CT image | Abdomen

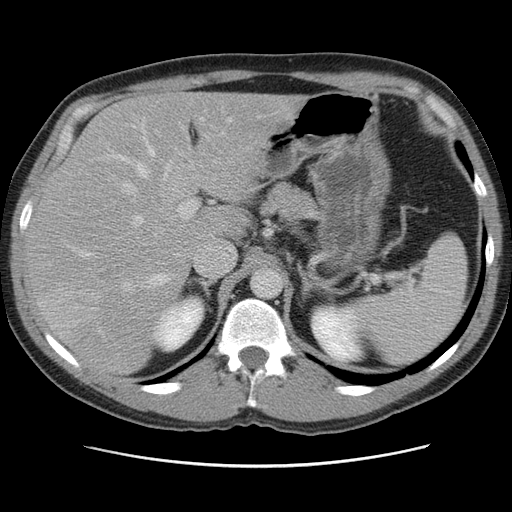 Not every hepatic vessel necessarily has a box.
Largest 15 of 25 hepatic vessel regions — <box>123,283,133,290</box>, <box>156,130,159,136</box>, <box>228,118,232,121</box>, <box>102,149,149,177</box>, <box>142,118,154,156</box>, <box>214,176,216,180</box>, <box>178,200,197,219</box>, <box>123,183,136,193</box>, <box>148,274,169,288</box>, <box>164,173,167,180</box>, <box>68,246,92,257</box>, <box>199,235,202,238</box>, <box>142,282,147,286</box>, <box>132,216,143,226</box>, <box>221,132,225,134</box>.
Liver tumor — <box>43,290,95,335</box>.